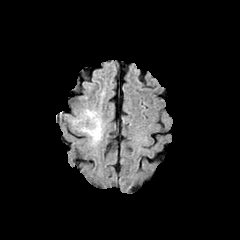
FLAIR magnetic resonance.
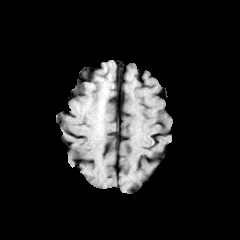
T1-weighted magnetic resonance.
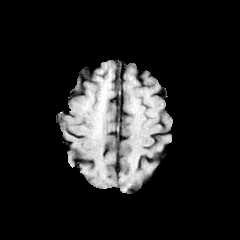
Post-contrast T1-weighted magnetic resonance.
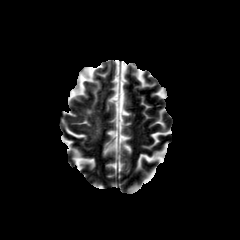
Same slice, T2-weighted magnetic resonance.
Brain
edema:
  - box(85, 118, 101, 140)
  - box(86, 110, 94, 118)